240x240
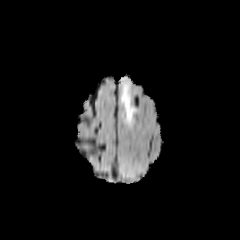
FLAIR MR image.
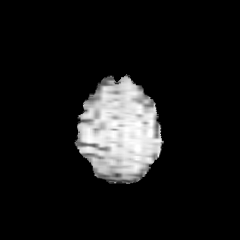
T1-weighted MRI of the same slice.
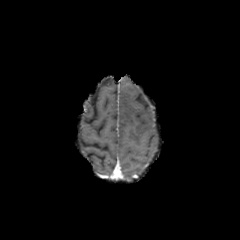
Post-contrast T1-weighted MR.
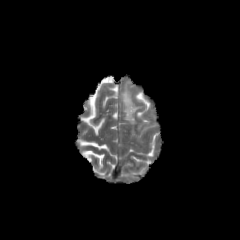
T2-weighted MR of the same slice.
Edema at {"x1": 121, "y1": 83, "x2": 140, "y2": 122}.